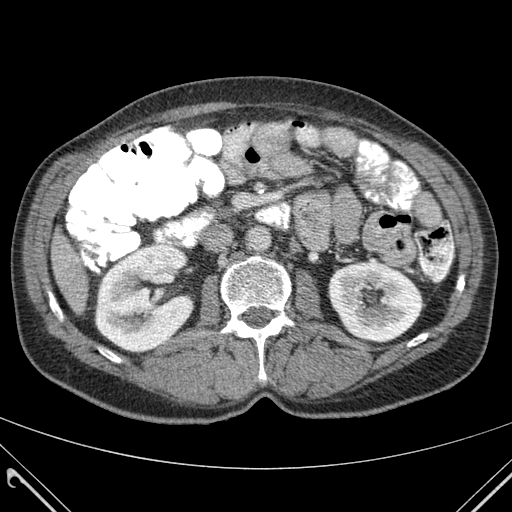
CT image, Image size 512x512
Bone at 408:334:427:346, 457:277:464:290, 49:292:62:318, 100:350:120:362, 221:257:293:379.
Liver at 51:230:87:310.
Kidney at 96:244:191:350, 330:262:421:341.